Brain; Image width 240 mm; Slice index 83
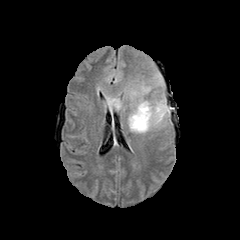
FLAIR MR image.
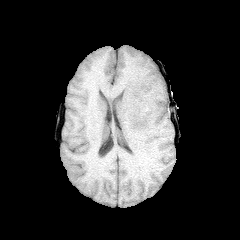
Same slice, T1-weighted MR.
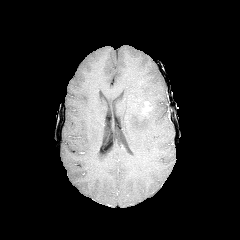
Post-contrast T1-weighted MR of the same slice.
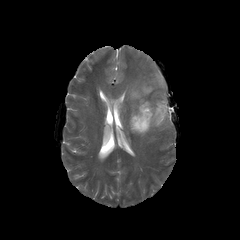
T2-weighted MRI of the same slice.
2 edema regions are bounded by rect(127, 81, 169, 135); rect(104, 98, 121, 111). The enhancing tumor is located at rect(142, 101, 152, 115). 3 non-enhancing tumor core regions appear at rect(160, 102, 168, 113); rect(108, 101, 117, 108); rect(133, 97, 156, 121).